FLAIR MRI.
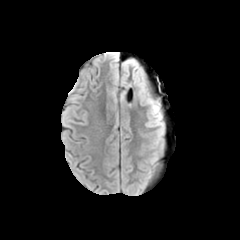
T1-weighted magnetic resonance.
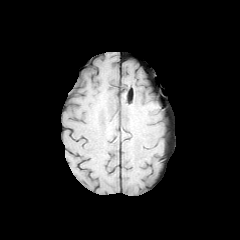
Post-contrast T1-weighted MRI.
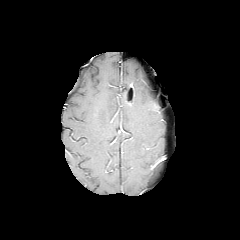
T2-weighted magnetic resonance.
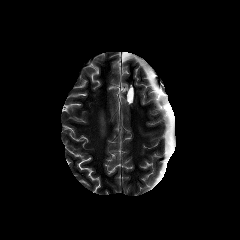
240x240 px.
edema:
  - bbox=[142, 82, 164, 146]